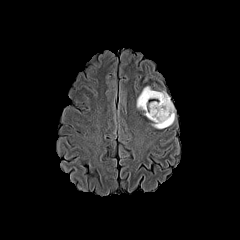
FLAIR MR.
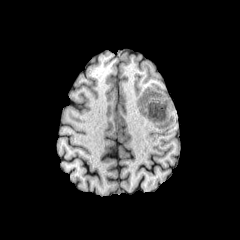
T1-weighted MR image.
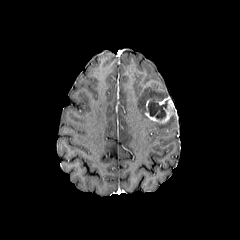
Post-contrast T1-weighted MR.
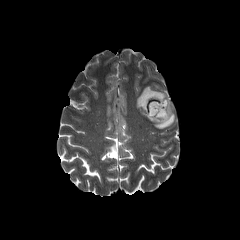
T2-weighted MR of the same slice.
Segmented structures:
* edema: [137, 86, 167, 109], [154, 113, 174, 128]
* non-enhancing tumor core: [145, 101, 167, 120]
* enhancing tumor: [145, 96, 173, 124]